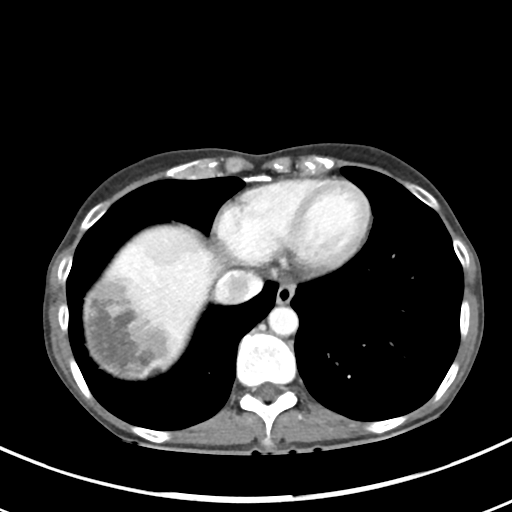

Abdomen. Image size 512x512. CT image. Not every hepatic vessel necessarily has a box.
Liver tumor — (left=85, top=271, right=175, bottom=377).